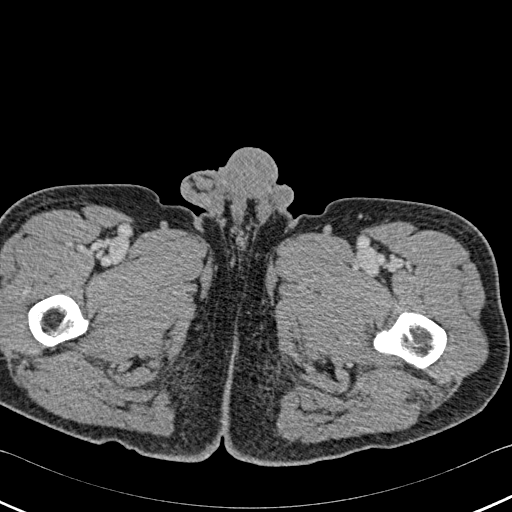
Computed tomography

bone: left=29, top=295, right=87, bottom=345; left=374, top=313, right=446, bottom=368